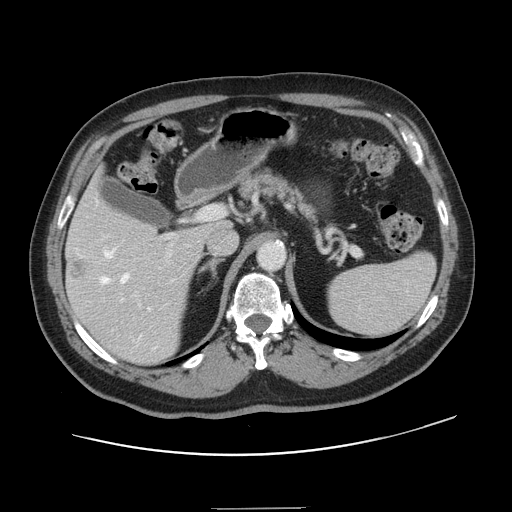 CT image, Liver
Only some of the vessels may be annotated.
The liver tumor is at <bbox>69, 257, 89, 279</bbox>. 6 hepatic vessel regions appear at <bbox>121, 299, 123, 300</bbox>, <bbox>105, 251, 113, 257</bbox>, <bbox>167, 235, 172, 238</bbox>, <bbox>101, 277, 108, 283</bbox>, <bbox>121, 274, 128, 282</bbox>, <bbox>148, 308, 150, 309</bbox>.